CT slice, Liver

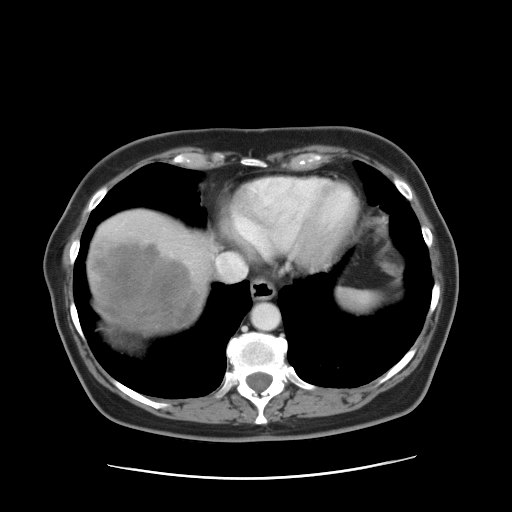

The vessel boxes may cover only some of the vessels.
{
  "hepatic_vessel": [
    "<box>244,238,252,243</box>",
    "<box>215,253,246,280</box>"
  ],
  "liver_tumor": [
    "<box>89,239,202,325</box>"
  ]
}